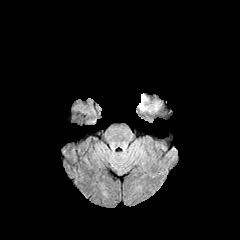
FLAIR MR image.
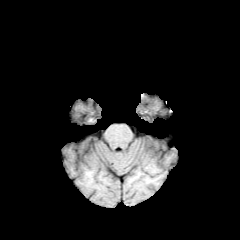
T1-weighted MR.
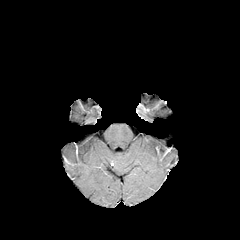
Post-contrast T1-weighted MRI.
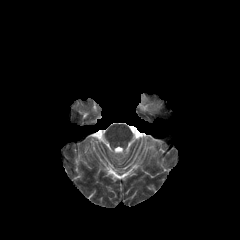
T2-weighted MR of the same slice.
240x240; Brain
Edema: (148,102,160,113), (140,93,148,103).
Non-enhancing tumor core: (139,103,150,110).